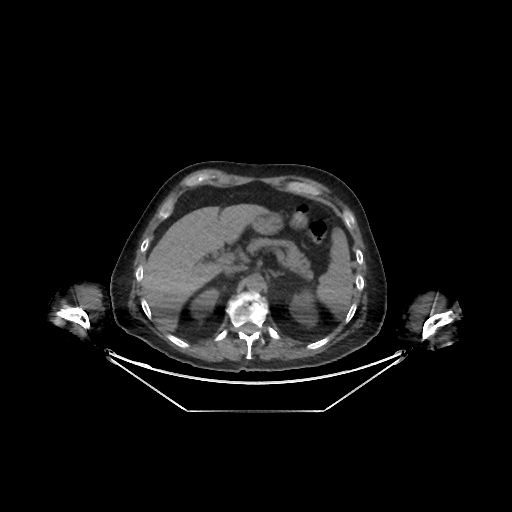 Image size 512x512. CT. Abdomen.
Liver — bbox(141, 204, 269, 332).
Kidney — bbox(289, 290, 317, 326); bbox(189, 286, 221, 320).